Computed tomography.

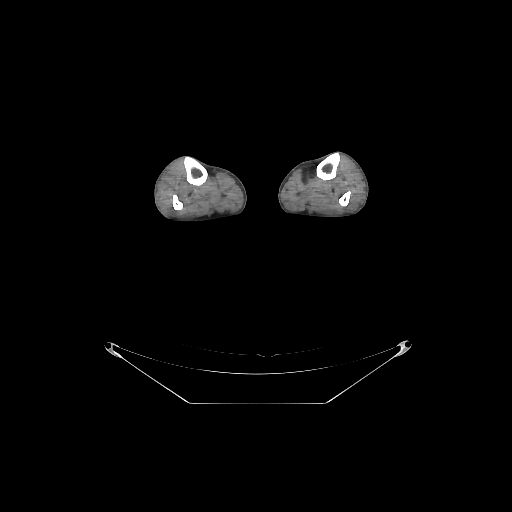 Bone at rect(172, 195, 182, 209); rect(184, 157, 207, 185); rect(317, 153, 339, 180); rect(339, 191, 350, 206).